FLAIR MR image.
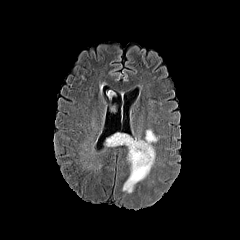
T1-weighted MR image.
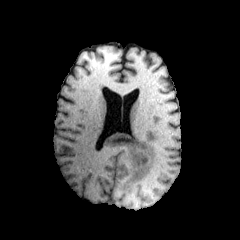
Post-contrast T1-weighted MR image.
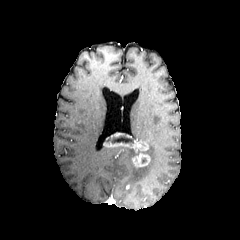
T2-weighted MR.
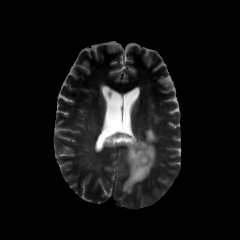
Image size 240x240
enhancing_tumor:
  - l=132, t=153, r=150, b=167
  - l=104, t=132, r=149, b=153
non-enhancing_tumor_core:
  - l=108, t=133, r=133, b=145
edema:
  - l=123, t=129, r=156, b=193